Image size 240x240 | Brain | Image width 240 mm
FLAIR MR image.
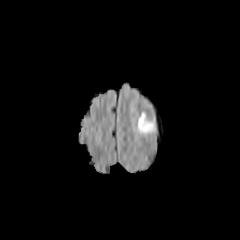
T1-weighted MRI.
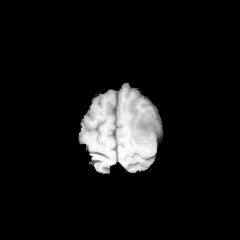
Post-contrast T1-weighted MR image.
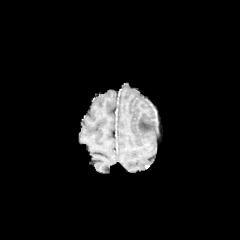
T2-weighted MR.
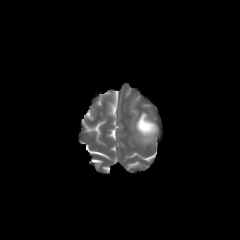
The edema lies within bbox=[137, 112, 159, 145].